CT slice

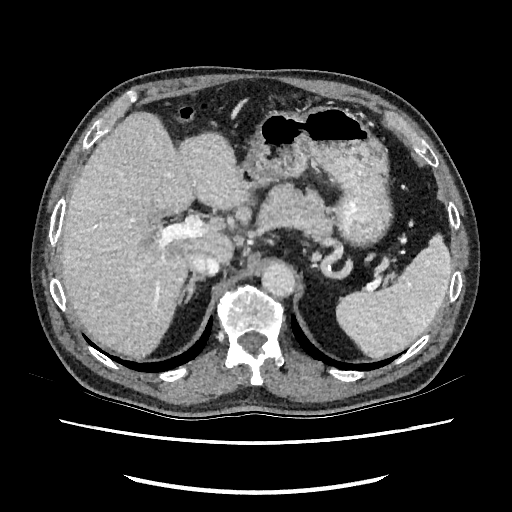

Findings:
• hepatic lesion: <box>141,236,153,245</box>, <box>156,210,170,221</box>, <box>167,243,179,254</box>
• liver: <box>62,114,248,356</box>